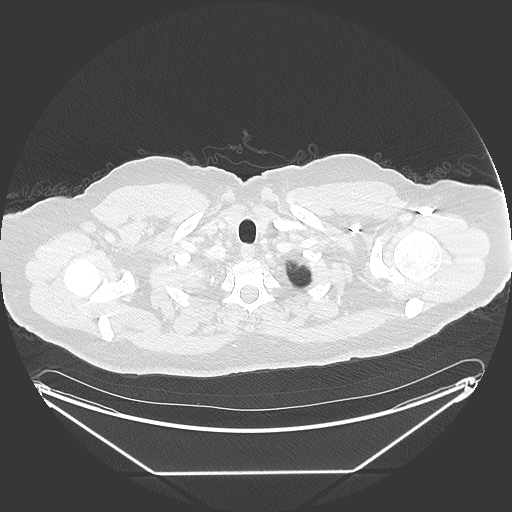 Lung; Computed tomography; Image size 512x512
lung_tumor:
  - (x1=188, y1=263, x2=206, y2=280)